Computed tomography

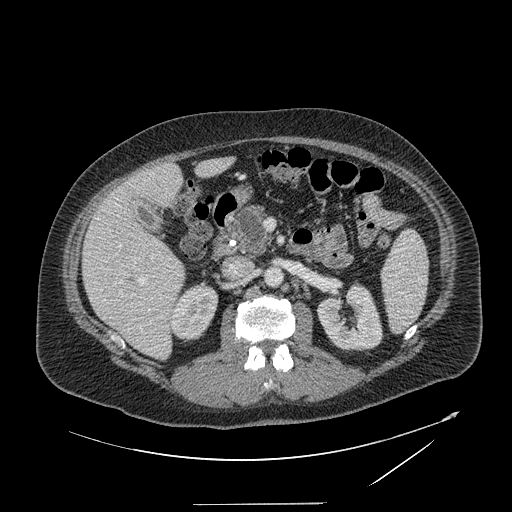

Pancreas — l=232, t=205, r=270, b=255.